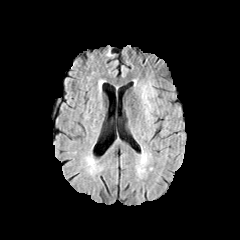
FLAIR MR.
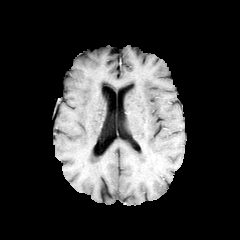
Same slice, T1-weighted MRI.
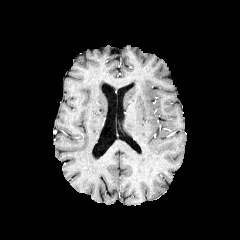
Post-contrast T1-weighted MR.
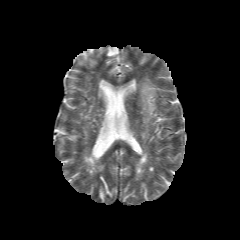
T2-weighted MR of the same slice.
Brain | 240x240
Segmented structures:
* edema: l=141, t=83, r=154, b=120